Image size 240x240
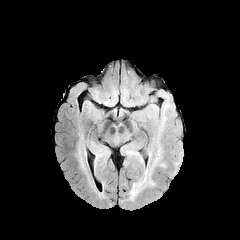
FLAIR MR.
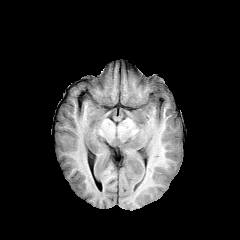
T1-weighted MR image.
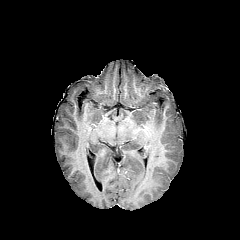
Same slice, post-contrast T1-weighted magnetic resonance.
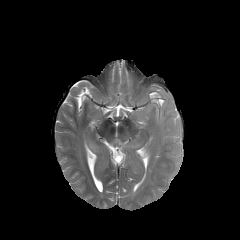
Same slice, T2-weighted MR image.
edema:
  - <bbox>90, 142, 103, 163</bbox>